Slice 24 of 37, Hippocampus, MRI

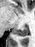

Posterior hippocampus at l=13, t=25, r=28, b=36.